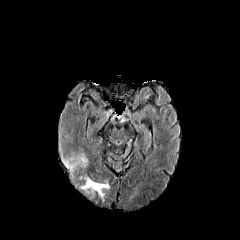
FLAIR magnetic resonance.
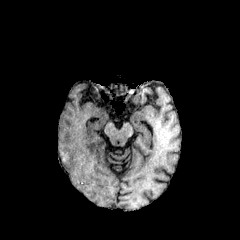
Same slice, T1-weighted MR.
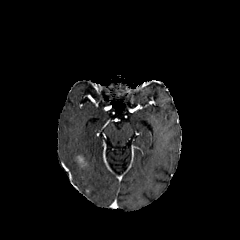
Post-contrast T1-weighted MR.
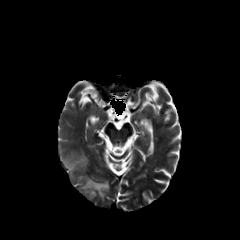
Same slice, T2-weighted MR.
240x240
edema: (81, 176, 109, 197), (65, 157, 79, 174)